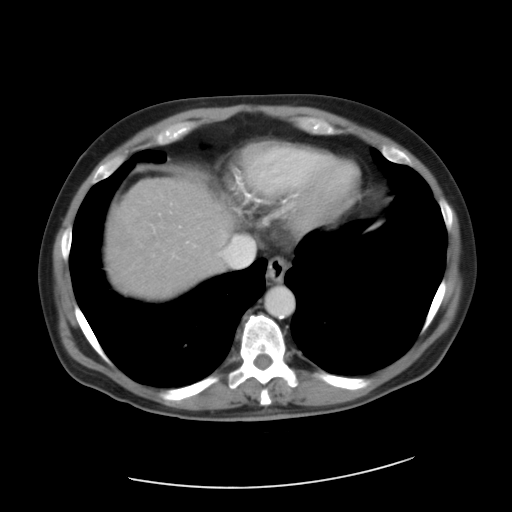 512x512 | Abdomen | CT slice
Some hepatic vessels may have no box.
hepatic vessel: (246,195,248,197), (237,179,240,184), (173,253,173,256), (218,242,243,267), (187,241,189,243), (151,225,154,231), (250,256,252,258), (193,244,195,246)